Field of view 240 mm wide, 1.00 mm slice spacing; Slice 63 of 155; Brain
FLAIR MRI.
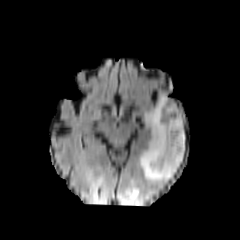
T1-weighted MR image.
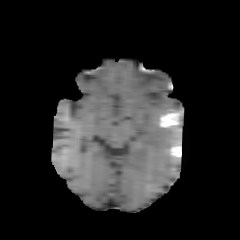
Post-contrast T1-weighted MR image.
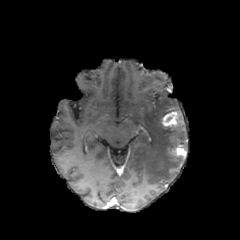
T2-weighted MR image.
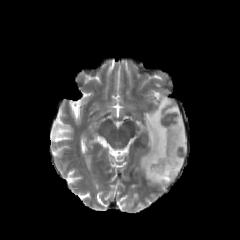
<segmentation>
  <non-enhancing_tumor_core>[167,115,183,130], [169,133,185,155]</non-enhancing_tumor_core>
  <enhancing_tumor>[172,143,187,158], [163,111,179,126]</enhancing_tumor>
  <edema>[139,92,185,184]</edema>
</segmentation>